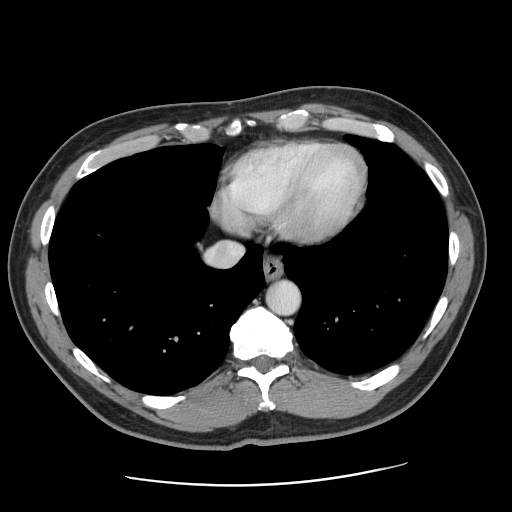

512x512, CT image

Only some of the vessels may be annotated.
Hepatic vessel: 205,244,241,266.